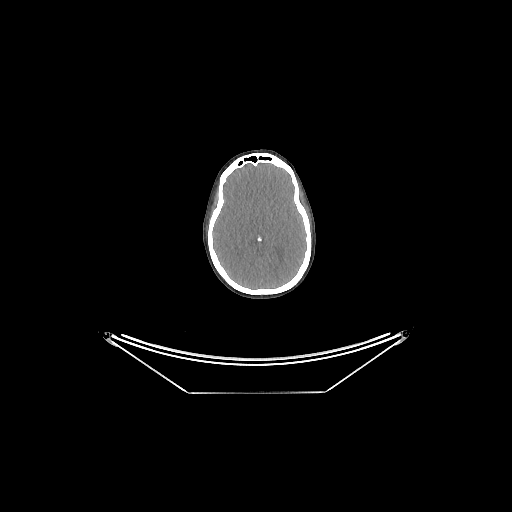 Brain. CT.
The brain lies within 212, 163, 306, 289.